Pelvis | CT scan slice
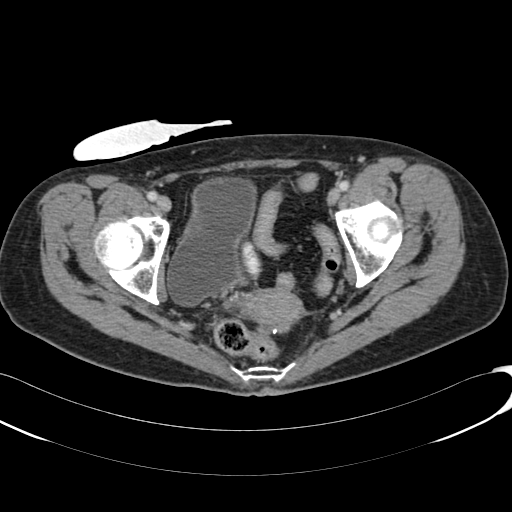

Annotated regions:
* urinary bladder: [166,176,262,307]